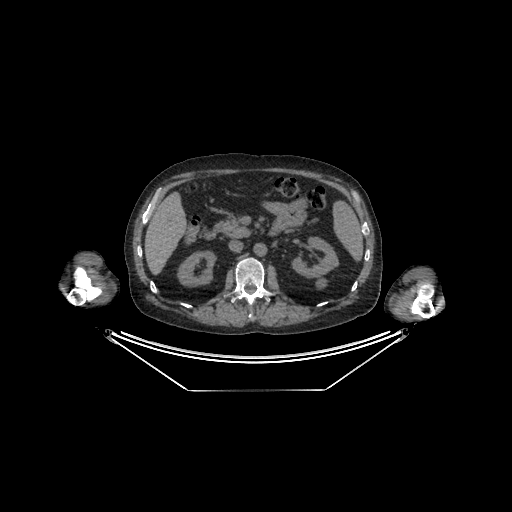 Computed tomography

2 kidney regions appear at (left=292, top=237, right=338, bottom=288), (left=177, top=250, right=216, bottom=287). The liver appears at (left=145, top=192, right=186, bottom=274).